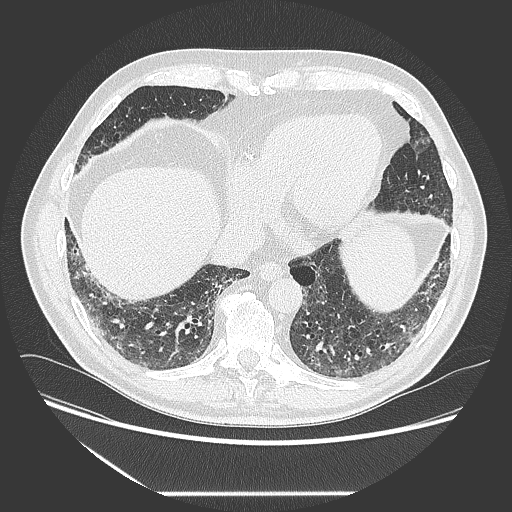

Thorax. CT image.
The lung tumor appears at <box>338,215,360,240</box>.